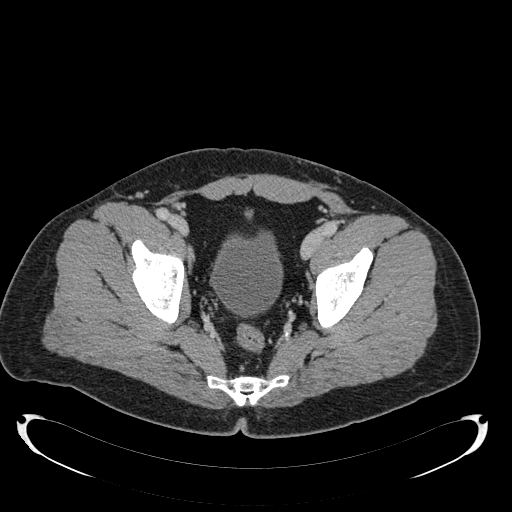 CT slice

Urinary bladder — left=211, top=230, right=283, bottom=317.